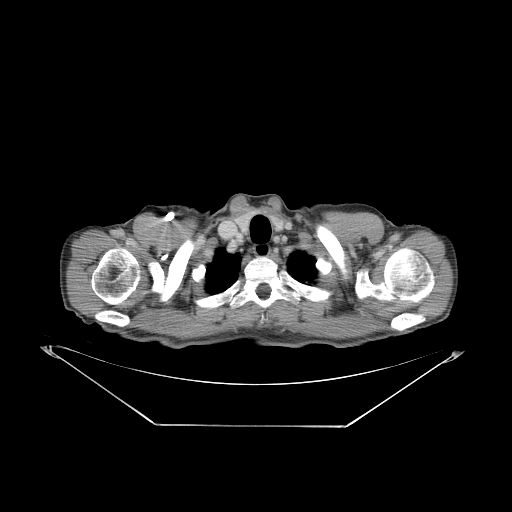 Chest | CT scan slice
{
  "bone": [
    "box(192, 265, 205, 281)",
    "box(164, 212, 174, 220)",
    "box(391, 313, 423, 330)",
    "box(236, 257, 329, 319)",
    "box(316, 258, 331, 273)",
    "box(147, 240, 194, 301)",
    "box(317, 226, 346, 273)",
    "box(92, 249, 139, 304)",
    "box(196, 295, 220, 307)",
    "box(96, 311, 128, 326)",
    "box(355, 249, 433, 301)"
  ],
  "lung": [
    "box(205, 247, 241, 294)",
    "box(286, 249, 317, 283)"
  ]
}